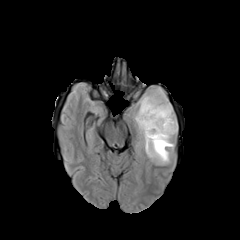
FLAIR MRI.
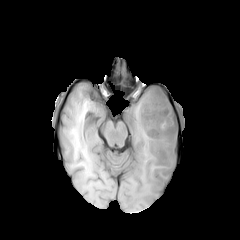
Same slice, T1-weighted MR image.
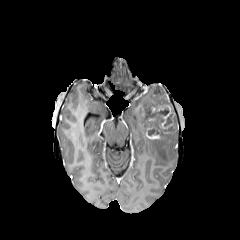
Post-contrast T1-weighted MR image of the same slice.
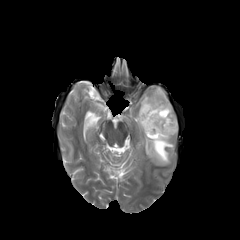
T2-weighted magnetic resonance.
240x240
Segmented structures:
- non-enhancing tumor core: region(139, 85, 177, 139)
- edema: region(130, 85, 177, 165)